CT image, 512x512 px

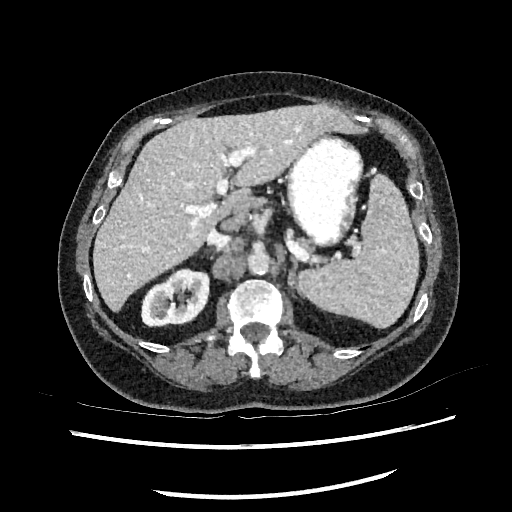 Kidney = 142 270 208 325.
Liver = 94 103 367 311.